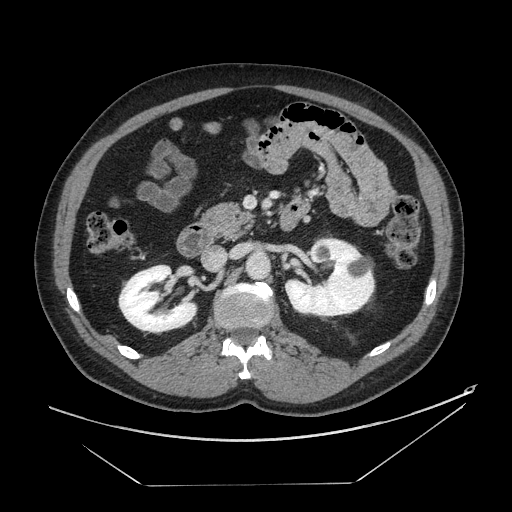

Computed tomography
Pancreas: bounding box box(201, 202, 256, 239).